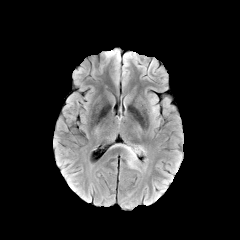
FLAIR magnetic resonance.
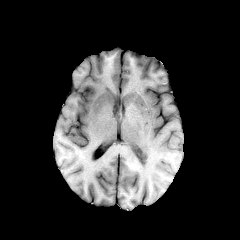
T1-weighted MRI.
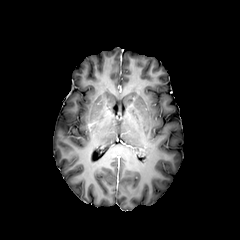
Same slice, post-contrast T1-weighted MRI.
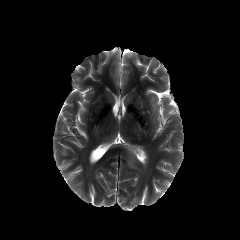
T2-weighted MR image.
Segmented structures:
* enhancing tumor: rect(127, 146, 139, 156)
* non-enhancing tumor core: rect(122, 144, 136, 161)
* edema: rect(127, 157, 138, 168); rect(150, 97, 159, 117)